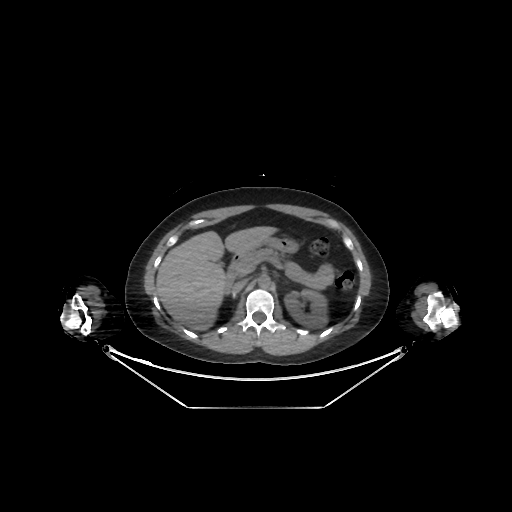
Computed tomography. Liver.

Kidney at x1=284, y1=287, x2=327, y2=328.
Liver at x1=155, y1=227, x2=275, y2=329.